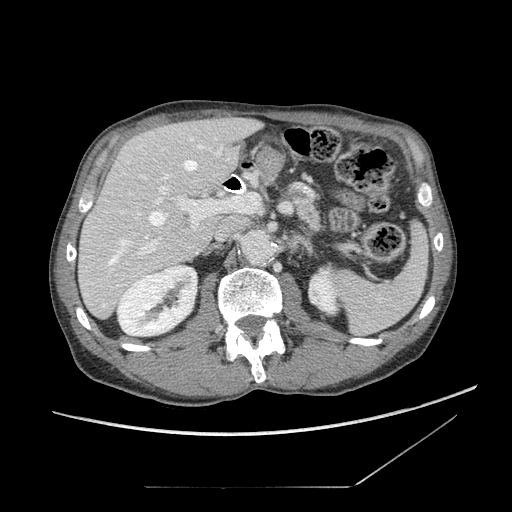
Image size 512x512, Computed tomography, Abdomen
The pancreas is bounded by x1=297 y1=200 x2=320 y2=231.